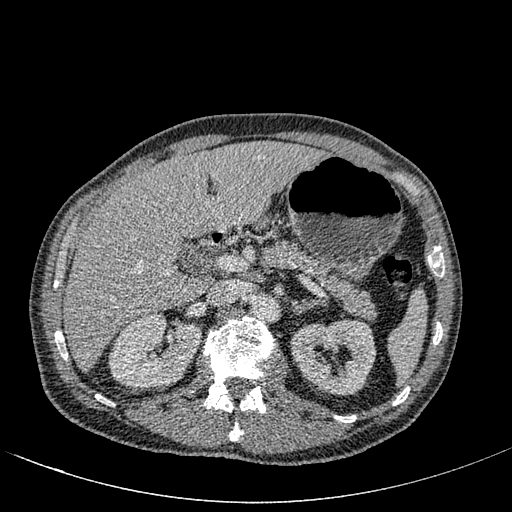
CT scan slice

The liver lies within [64,142,324,372]. 2 kidney regions appear at [109,313,201,387], [291,320,375,394].